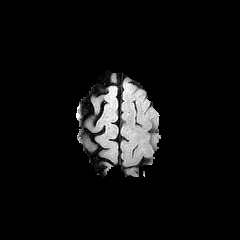
FLAIR MR image.
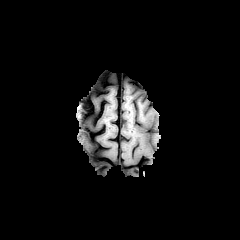
T1-weighted MR image of the same slice.
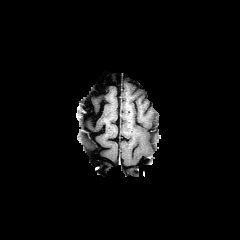
Post-contrast T1-weighted MR.
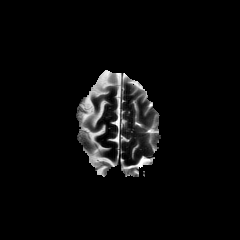
T2-weighted magnetic resonance.
Image size 240x240
{
  "edema": [
    "(left=130, top=112, right=144, bottom=121)"
  ]
}